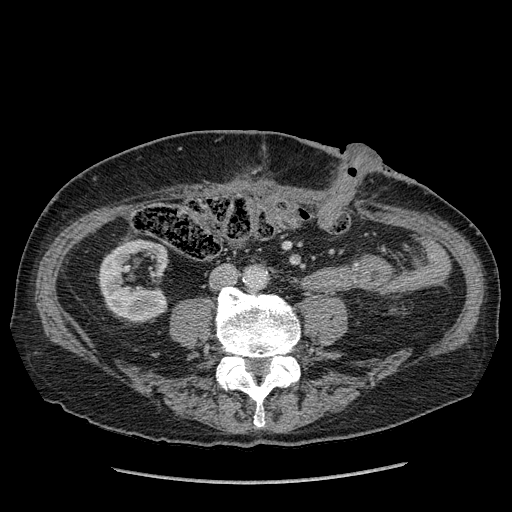 CT image | 512x512 px | Abdomen
kidney: [99,240,166,320]